Head.
FLAIR magnetic resonance.
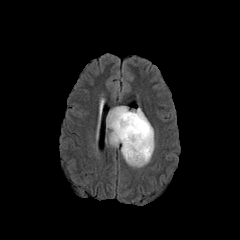
T1-weighted magnetic resonance.
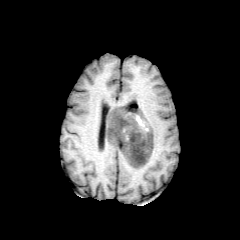
Post-contrast T1-weighted MR image.
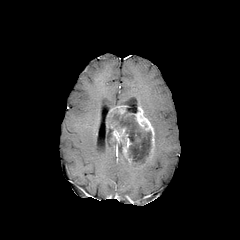
T2-weighted magnetic resonance.
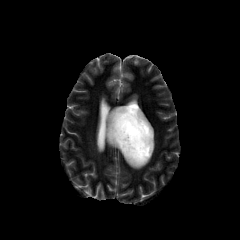
2 non-enhancing tumor core regions are located at bbox=[106, 108, 151, 165]; bbox=[118, 142, 123, 154]. The edema is at bbox=[122, 141, 155, 168]. 3 enhancing tumor regions are bounded by bbox=[110, 124, 131, 162]; bbox=[110, 106, 126, 114]; bbox=[134, 107, 154, 153].